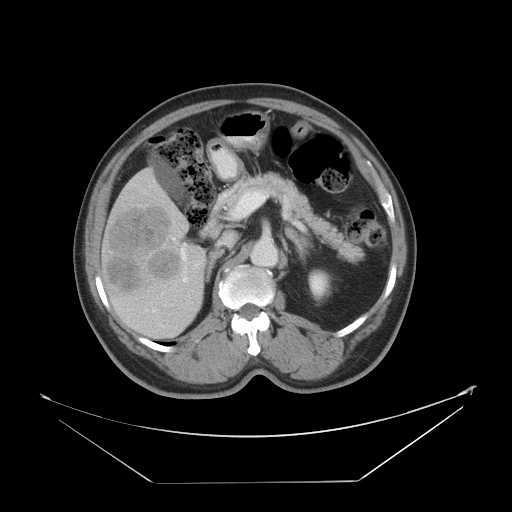
CT image
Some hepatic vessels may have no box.
Segmented structures:
• hepatic vessel: bbox=[194, 259, 201, 267]; bbox=[182, 265, 187, 282]; bbox=[163, 304, 165, 306]; bbox=[161, 285, 165, 286]; bbox=[172, 237, 175, 240]; bbox=[161, 292, 163, 295]; bbox=[151, 308, 157, 312]; bbox=[180, 244, 186, 260]; bbox=[145, 310, 148, 311]; bbox=[173, 222, 175, 224]; bbox=[187, 294, 189, 300]
• liver tumor: bbox=[106, 207, 181, 290]